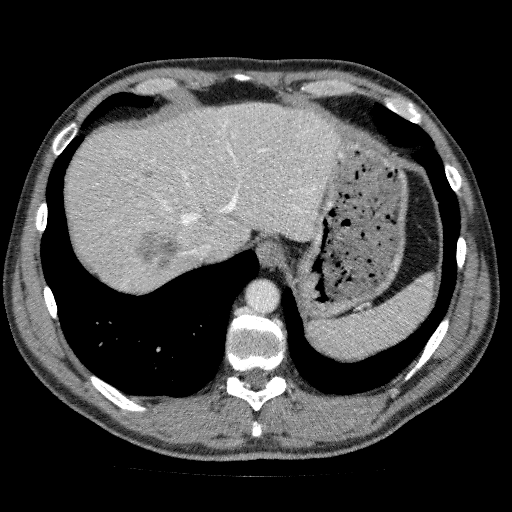
Abdomen | CT slice
The liver lies within 66, 102, 338, 293. 2 focal liver lesion regions are located at 134, 229, 182, 275; 141, 168, 156, 179.